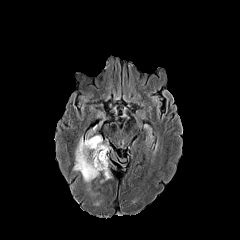
FLAIR MRI.
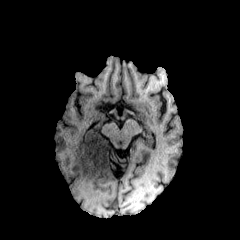
T1-weighted magnetic resonance.
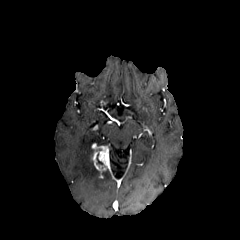
Same slice, post-contrast T1-weighted magnetic resonance.
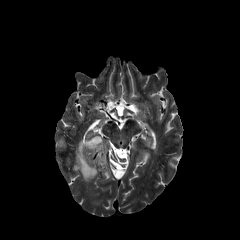
Same slice, T2-weighted MR.
The enhancing tumor is located at box=[89, 143, 109, 173]. The edema is bounded by box=[73, 135, 101, 183].